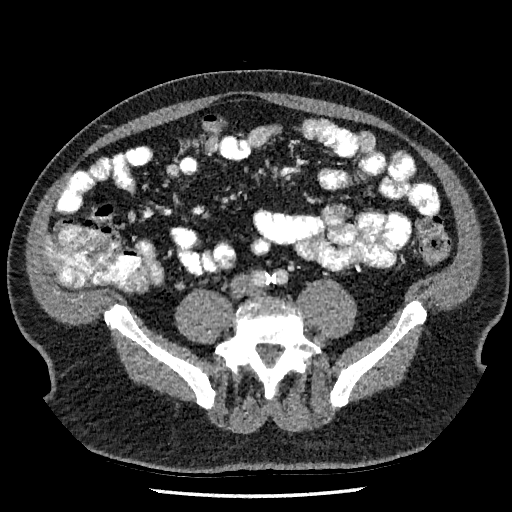 CT scan slice.

Liver: bounding box x1=44, y1=236, x2=54, y2=262.